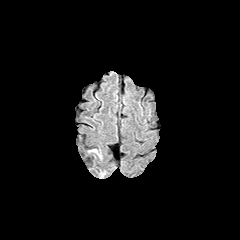
FLAIR MRI.
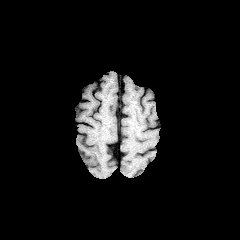
T1-weighted MRI of the same slice.
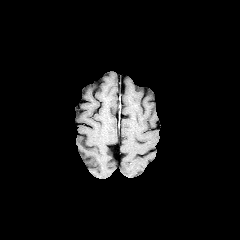
Post-contrast T1-weighted magnetic resonance of the same slice.
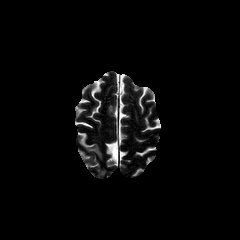
Same slice, T2-weighted MR.
{
  "edema": [
    "(left=87, top=148, right=102, bottom=159)"
  ]
}